512x512 px | CT 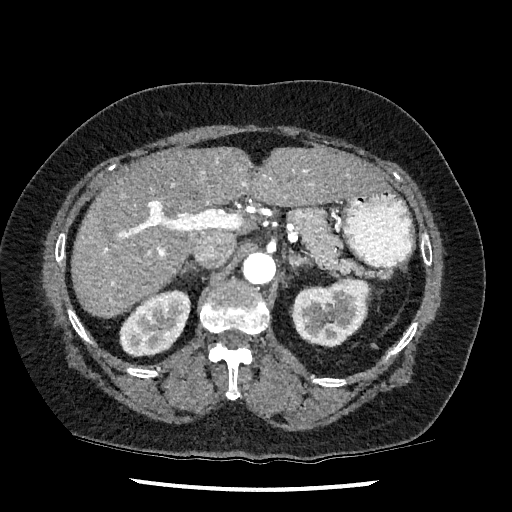 {
  "kidney": [
    "region(120, 291, 189, 355)",
    "region(292, 279, 368, 346)"
  ],
  "liver": [
    "region(71, 147, 385, 316)"
  ]
}